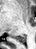

MR.
The posterior hippocampus is located at [11, 34, 26, 42].